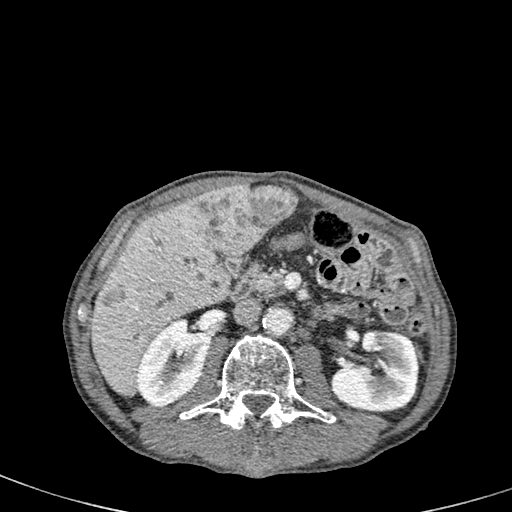
CT image.

Kidney — x1=332, y1=330, x2=417, y2=410; x1=137, y1=315, x2=211, y2=406.
Liver lesion — x1=198, y1=185, x2=296, y2=255; x1=102, y1=288, x2=124, y2=306.
Liver — x1=91, y1=197, x2=232, y2=397.